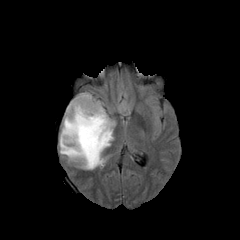
FLAIR MR.
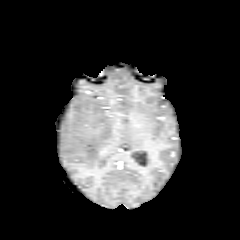
T1-weighted MRI.
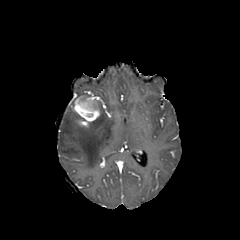
Post-contrast T1-weighted MR of the same slice.
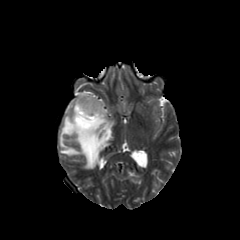
Same slice, T2-weighted MRI.
Head
Enhancing tumor: bounding box (left=69, top=96, right=100, bottom=121).
Edema: bounding box (left=59, top=106, right=115, bottom=169).
Non-enhancing tumor core: bounding box (left=73, top=113, right=100, bottom=125).